Image size 240x240
FLAIR magnetic resonance.
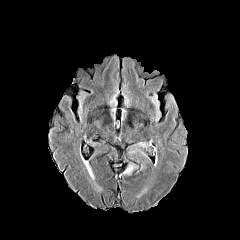
T1-weighted MR.
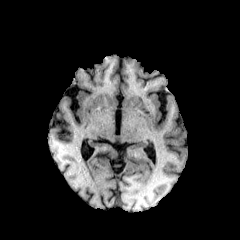
Post-contrast T1-weighted MR image.
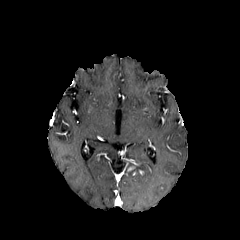
T2-weighted magnetic resonance.
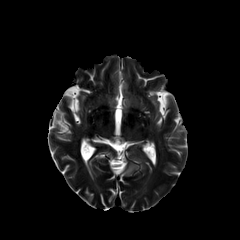
Enhancing tumor — 123 163 135 174.